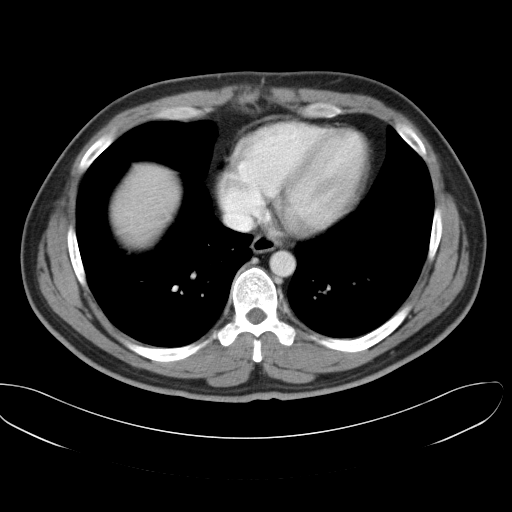
Liver; CT slice

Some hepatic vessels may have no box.
The hepatic vessel lies within x1=224, y1=215, x2=250, y2=230.